Image width 400 mm, Computed tomography
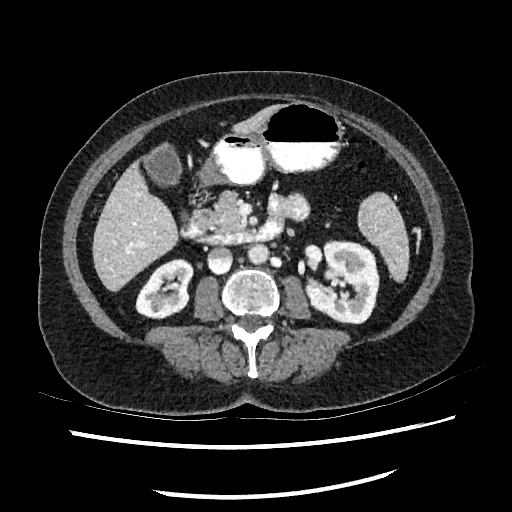 - liver: {"x1": 234, "y1": 108, "x2": 275, "y2": 131}, {"x1": 92, "y1": 162, "x2": 176, "y2": 291}
- kidney: {"x1": 136, "y1": 260, "x2": 192, "y2": 317}, {"x1": 306, "y1": 242, "x2": 378, "y2": 322}